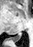

Magnetic resonance | Hippocampus
The posterior hippocampus is at <bbox>12, 34, 21, 41</bbox>.